Field of view 240x240 mm | Slice 64 of 155 | Image size 240x240
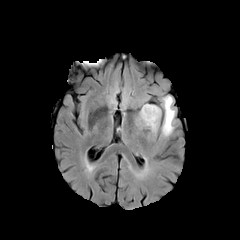
FLAIR MRI.
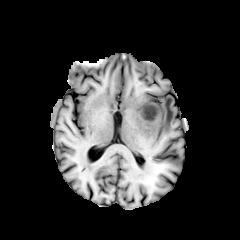
Same slice, T1-weighted MRI.
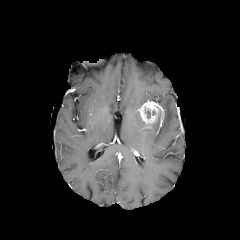
Same slice, post-contrast T1-weighted magnetic resonance.
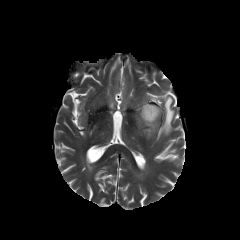
T2-weighted MRI.
Enhancing tumor at x1=140 y1=103 x2=161 y2=124.
Edema at x1=146 y1=110 x2=161 y2=131, x1=161 y1=95 x2=174 y2=135.